CT scan slice. Abdomen. Field of view 473x473 mm. Image size 512x512. 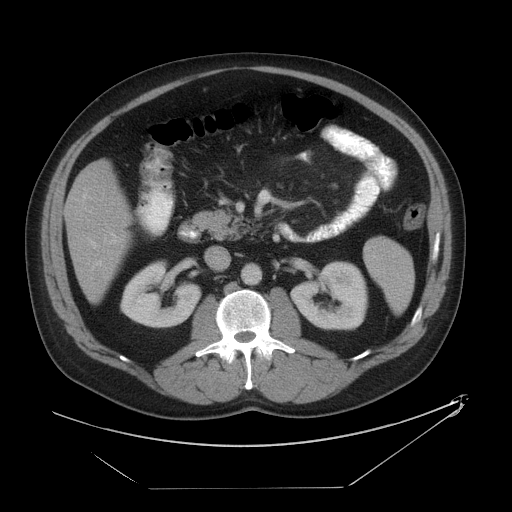

Segmented structures:
• spleen: [x1=365, y1=237, x2=414, y2=314]